Slice index 83. Image size 240x240.
FLAIR magnetic resonance.
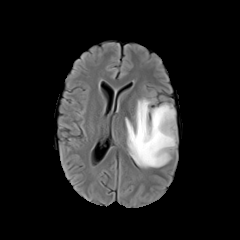
T1-weighted MRI.
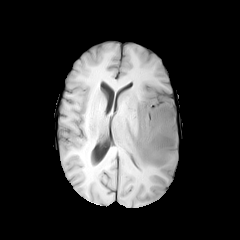
Post-contrast T1-weighted MRI.
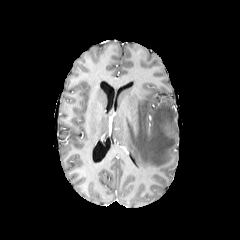
T2-weighted magnetic resonance.
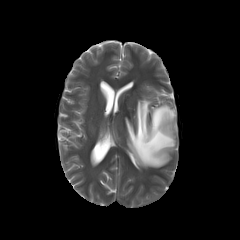
edema:
  - 125:89:178:168